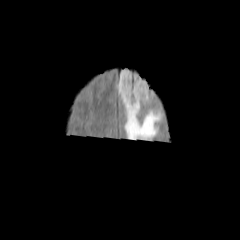
FLAIR MRI.
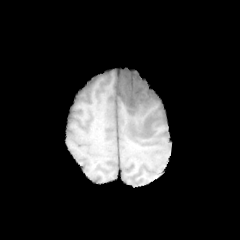
T1-weighted MRI.
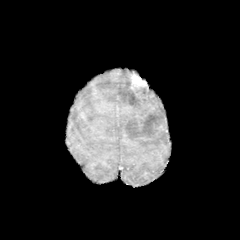
Post-contrast T1-weighted magnetic resonance.
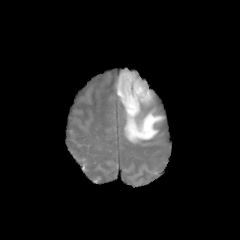
T2-weighted magnetic resonance.
240x240 px. Head.
edema:
  - 116,70,165,142
enhancing_tumor:
  - 127,72,148,92